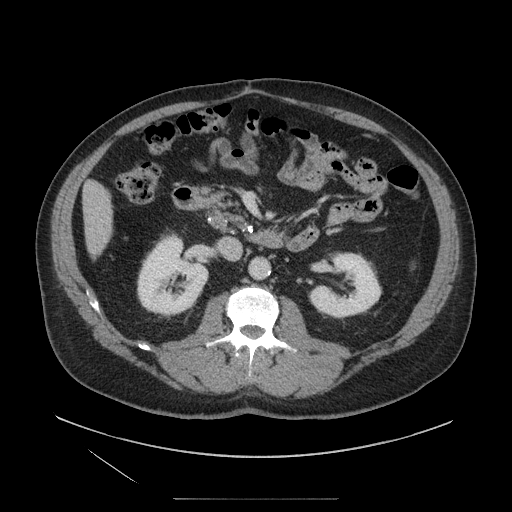 512x512; Abdomen; Computed tomography
Pancreas: l=197, t=185, r=250, b=233.